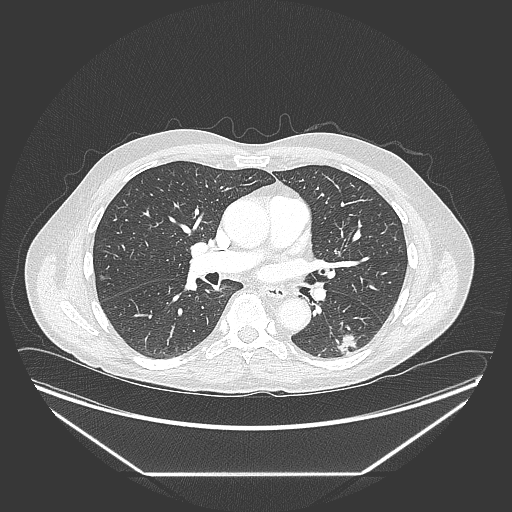 CT; Lung
{"lung_tumor": ["(x1=331, y1=330, x2=359, y2=355)"]}